CT slice, 512x512
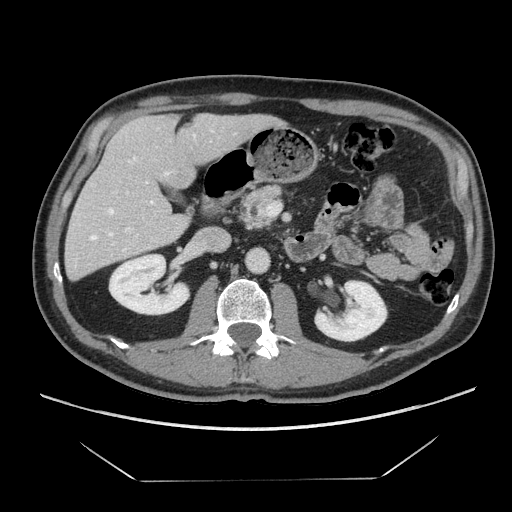 The pancreas is bounded by {"x1": 245, "y1": 186, "x2": 280, "y2": 227}.